Slice index 403, Image size 512x512, CT slice
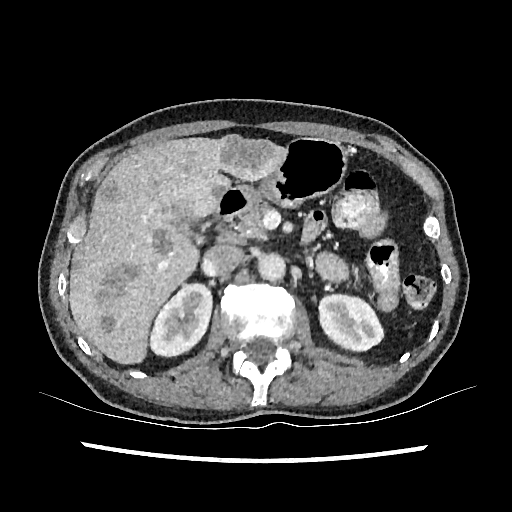

{
  "hepatic_lesion": [
    "(101, 316, 115, 333)",
    "(72, 260, 81, 272)",
    "(95, 268, 124, 300)",
    "(213, 185, 225, 199)",
    "(99, 184, 119, 201)",
    "(119, 263, 139, 280)",
    "(164, 205, 189, 224)",
    "(152, 229, 173, 255)",
    "(219, 137, 276, 169)"
  ],
  "kidney": [
    "(319, 295, 383, 350)",
    "(151, 284, 211, 357)"
  ],
  "liver": [
    "(70, 139, 285, 362)"
  ]
}